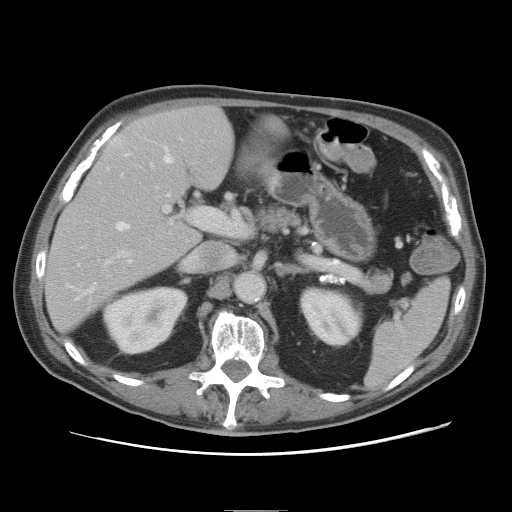
CT.
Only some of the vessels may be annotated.
Findings:
• hepatic vessel: 107,259,111,264; 151,164,153,166; 164,148,172,163; 169,219,173,224; 66,285,75,288; 117,222,128,230; 168,193,170,196; 164,206,171,212; 119,252,127,256; 182,215,197,224; 78,288,93,299; 129,258,132,263; 94,283,95,285; 127,154,129,155